FLAIR MR image.
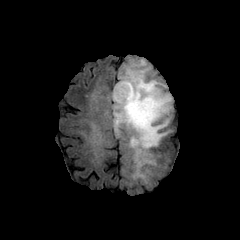
T1-weighted MR.
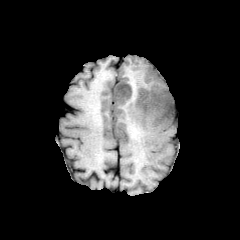
Post-contrast T1-weighted MRI.
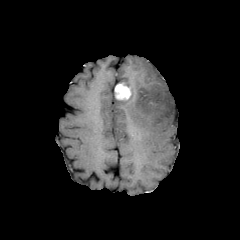
T2-weighted MRI.
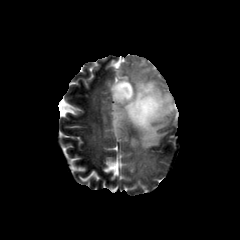
Head.
Non-enhancing tumor core: <box>128,121,139,139</box>, <box>113,100,121,131</box>, <box>134,84,171,119</box>, <box>116,74,138,99</box>.
Edema: <box>114,60,173,179</box>, <box>110,100,113,125</box>.
Enhancing tumor: <box>114,82,131,99</box>.